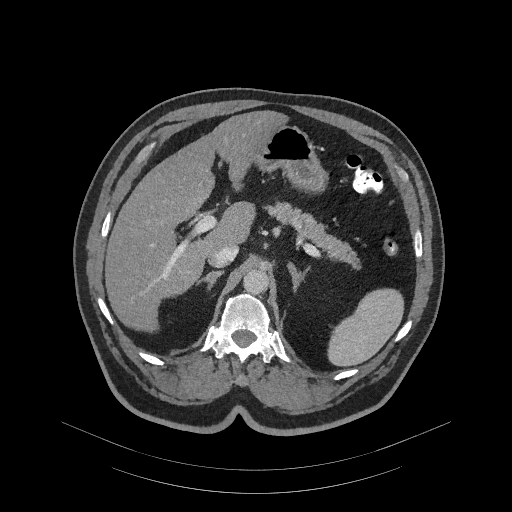

CT
pancreas:
  - x1=266 y1=201 x2=359 y2=266